Image width 398 mm | CT slice | Abdomen
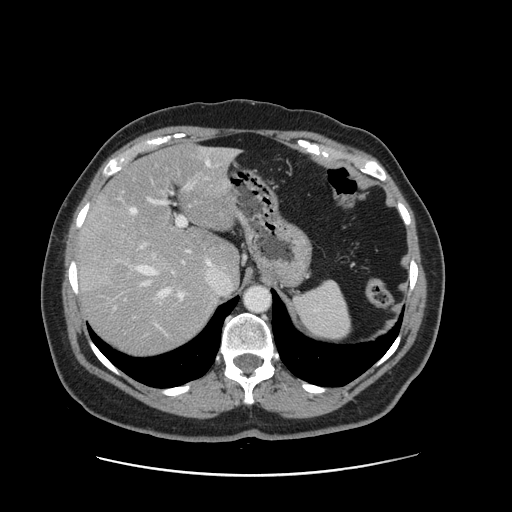 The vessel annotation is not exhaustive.
{
  "liver_tumor": [
    "<bbox>108, 264, 130, 289</bbox>"
  ],
  "hepatic_vessel": [
    "<bbox>185, 184, 190, 188</bbox>",
    "<bbox>186, 250, 189, 251</bbox>",
    "<bbox>160, 288, 169, 296</bbox>",
    "<bbox>148, 198, 167, 203</bbox>",
    "<bbox>143, 279, 149, 285</bbox>",
    "<bbox>176, 216, 186, 226</bbox>",
    "<bbox>138, 266, 155, 277</bbox>",
    "<bbox>179, 292, 183, 299</bbox>",
    "<bbox>206, 161, 210, 164</bbox>",
    "<bbox>140, 244, 144, 247</bbox>"
  ]
}